CT slice, Slice 53/89 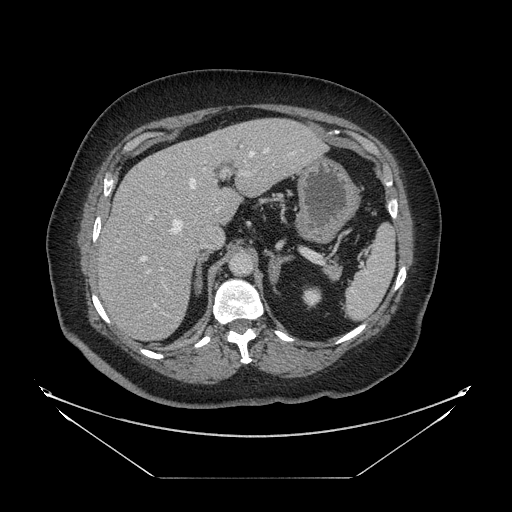
{"pancreas": ["region(324, 258, 342, 280)"]}